Slice 50/155
FLAIR magnetic resonance.
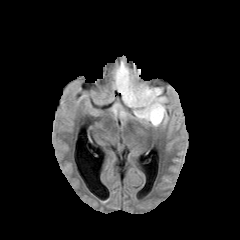
T1-weighted MR.
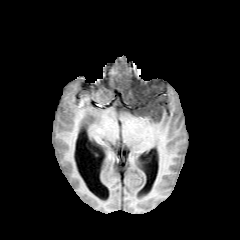
Post-contrast T1-weighted MR.
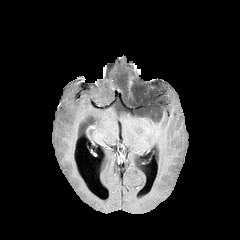
T2-weighted MRI.
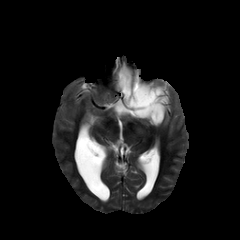
2 edema regions appear at l=113, t=60, r=139, b=107; l=111, t=95, r=168, b=128. The non-enhancing tumor core is bounded by l=119, t=69, r=165, b=122.